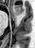
MR, Medial temporal lobe

Anterior hippocampus: <box>13,5,23,14</box>.